FLAIR magnetic resonance.
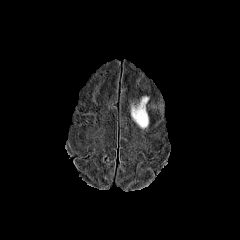
T1-weighted MR image.
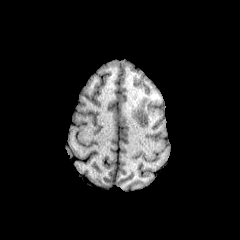
Post-contrast T1-weighted magnetic resonance.
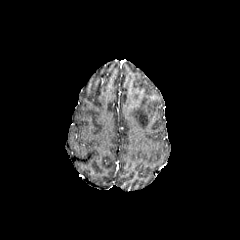
T2-weighted magnetic resonance.
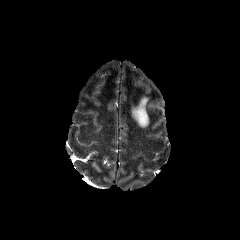
Brain. Image size 240x240.
Findings:
- edema: 131:96:148:127